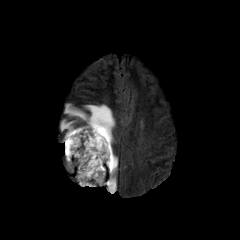
FLAIR MR.
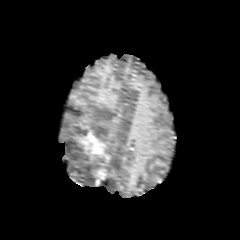
T1-weighted MR image.
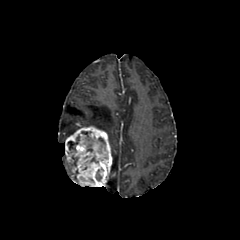
Post-contrast T1-weighted MR image.
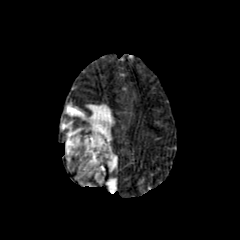
T2-weighted magnetic resonance.
Brain
Annotated regions:
• enhancing tumor: <bbox>63, 124, 113, 186</bbox>
• edema: <bbox>107, 152, 117, 193</bbox>, <bbox>64, 104, 114, 144</bbox>, <bbox>60, 119, 75, 136</bbox>